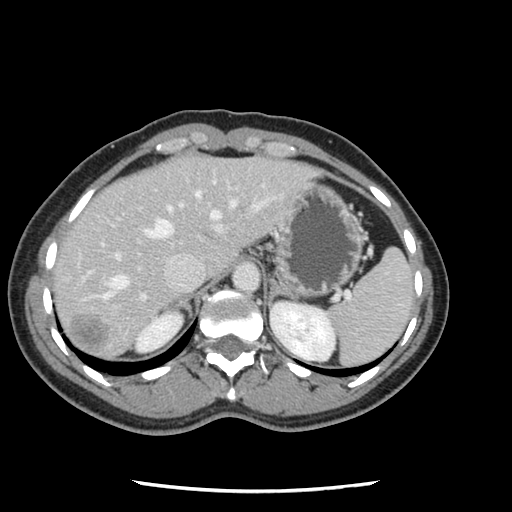

CT scan slice | Liver
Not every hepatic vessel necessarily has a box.
11 hepatic vessel regions are located at (166, 204, 170, 209), (229, 200, 235, 205), (141, 294, 144, 298), (253, 200, 267, 207), (100, 275, 127, 298), (195, 190, 199, 196), (179, 202, 181, 205), (227, 186, 229, 188), (211, 210, 221, 230), (115, 252, 119, 258), (145, 219, 171, 236). The liver tumor appears at (71, 314, 110, 353).